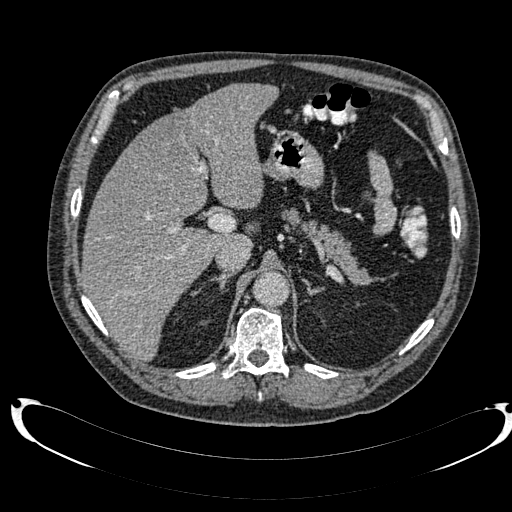 Computed tomography.

{
  "focal_liver_lesion": [
    "bbox=[137, 116, 190, 173]"
  ],
  "liver": [
    "bbox=[246, 222, 260, 233]",
    "bbox=[81, 84, 278, 360]"
  ]
}